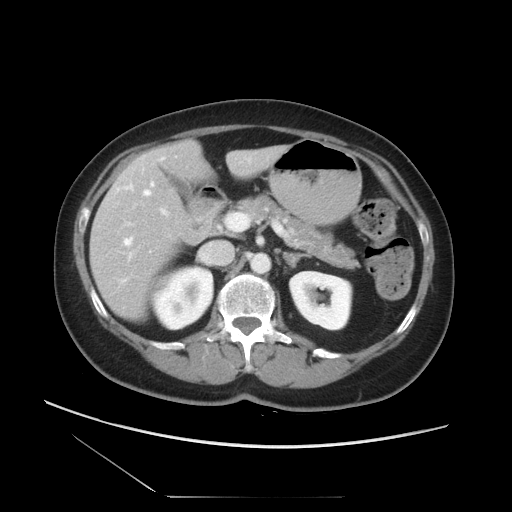

Liver, 512x512 px, CT slice
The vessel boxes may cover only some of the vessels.
• hepatic vessel: {"x1": 119, "y1": 279, "x2": 126, "y2": 283}, {"x1": 161, "y1": 209, "x2": 167, "y2": 214}, {"x1": 159, "y1": 157, "x2": 164, "y2": 161}, {"x1": 125, "y1": 222, "x2": 130, "y2": 225}, {"x1": 150, "y1": 182, "x2": 153, "y2": 186}, {"x1": 246, "y1": 158, "x2": 251, "y2": 162}, {"x1": 128, "y1": 252, "x2": 132, "y2": 260}, {"x1": 226, "y1": 213, "x2": 248, "y2": 230}, {"x1": 124, "y1": 238, "x2": 132, "y2": 245}, {"x1": 143, "y1": 190, "x2": 150, "y2": 196}, {"x1": 115, "y1": 184, "x2": 133, "y2": 191}, {"x1": 142, "y1": 168, "x2": 143, "y2": 170}